Field of view 382x382 mm | Abdomen | Computed tomography 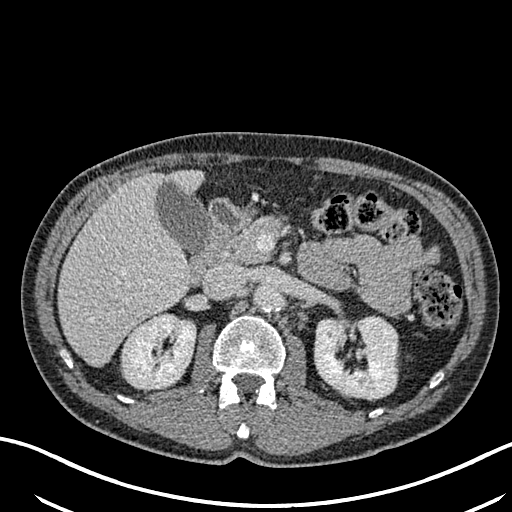 Annotated regions:
- liver: <bbox>58, 171, 202, 366</bbox>
- kidney: <bbox>122, 315, 195, 388</bbox>, <bbox>315, 317, 396, 397</bbox>